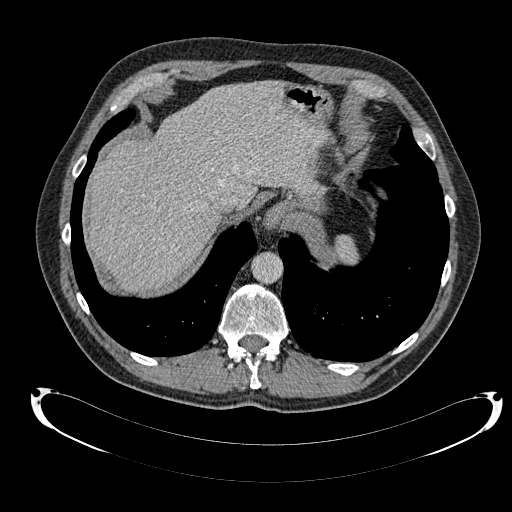 CT scan slice, 512x512
liver: [x1=90, y1=82, x2=326, y2=290]